FLAIR MRI.
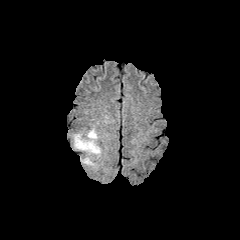
T1-weighted MR image.
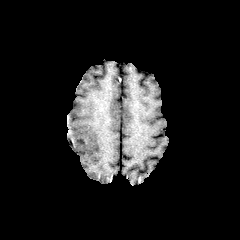
Post-contrast T1-weighted MR image.
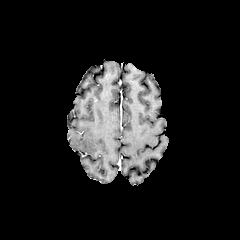
T2-weighted MR image.
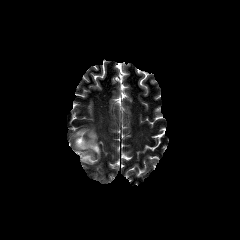
Image size 240x240 | Head
The edema appears at rect(72, 128, 101, 165).